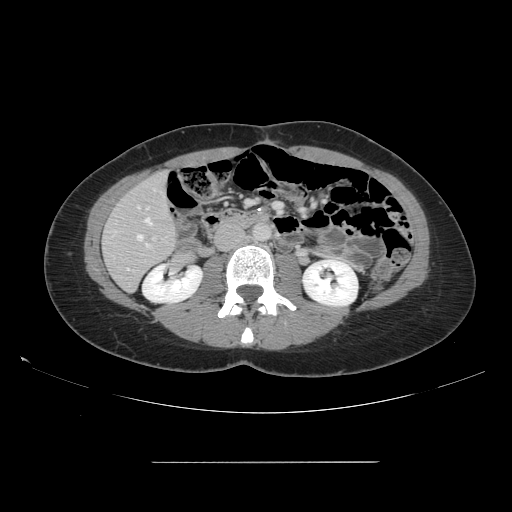 CT slice, Liver
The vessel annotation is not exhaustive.
<segmentation>
  <hepatic_vessel>153,237,155,239; 147,207,149,208; 154,188,155,191; 137,234,142,240; 146,244,150,246; 145,218,151,224</hepatic_vessel>
</segmentation>